Liver, CT image, Field of view 445x445 mm
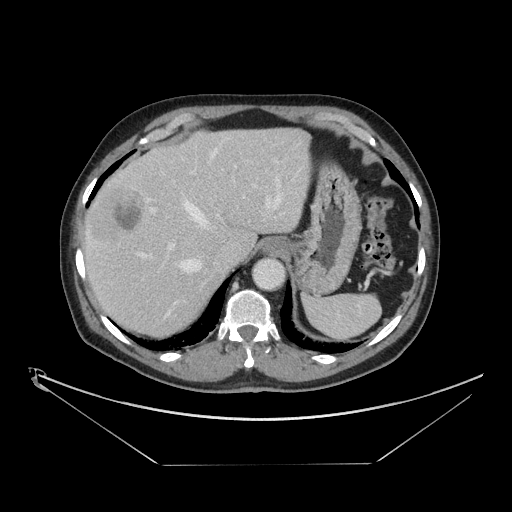

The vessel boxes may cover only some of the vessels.
Annotated regions:
• hepatic vessel (principal 15 of 16): (191,171,193,174), (210,150,216,162), (166,301,177,316), (266,200,270,206), (137,252,144,255), (217,215,219,217), (168,244,173,249), (272,194,282,208), (234,165,235,166), (183,201,208,226), (180,259,201,271), (150,208,154,212), (276,178,279,185), (254,185,256,186), (146,198,150,201)
• liver tumor: (89,186,146,241)